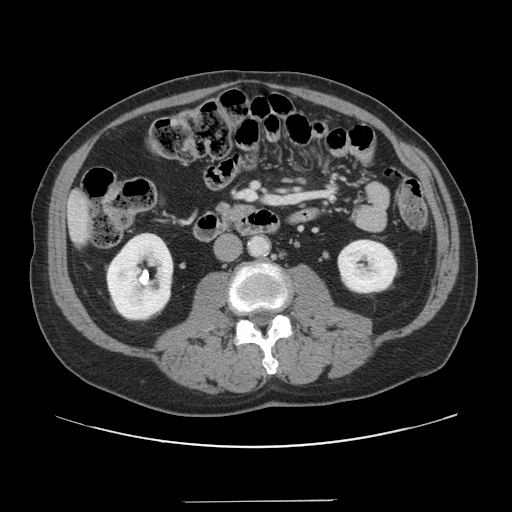

CT scan slice.

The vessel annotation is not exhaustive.
hepatic_vessel:
  - box=[240, 191, 254, 198]